Brain | Field of view 240 mm wide, 1.00 mm slice spacing | Slice 35 of 155 | 240x240
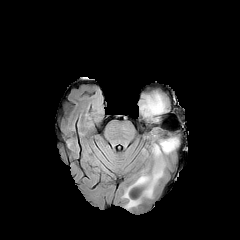
FLAIR MRI.
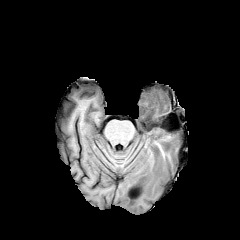
T1-weighted magnetic resonance.
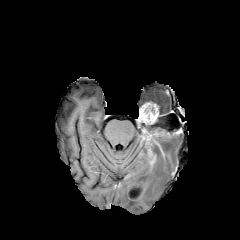
Post-contrast T1-weighted MR.
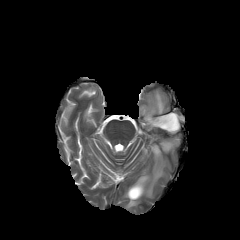
T2-weighted magnetic resonance of the same slice.
edema: left=123, top=138, right=178, bottom=208; left=147, top=94, right=165, bottom=120; left=139, top=104, right=145, bottom=121 | enhancing tumor: left=144, top=104, right=157, bottom=121